Field of view 240x240 mm
FLAIR magnetic resonance.
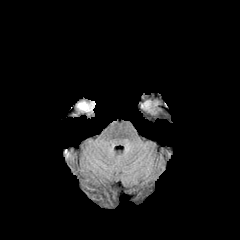
T1-weighted MR image.
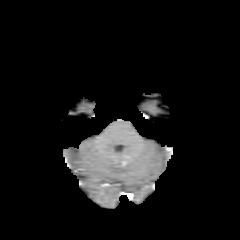
Post-contrast T1-weighted MRI.
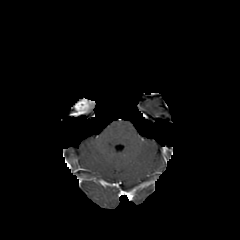
T2-weighted magnetic resonance.
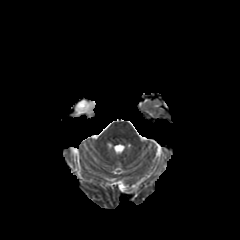
The enhancing tumor appears at (x1=73, y1=100, x2=94, y2=114).